CT image; Abdomen; Slice 48 of 80
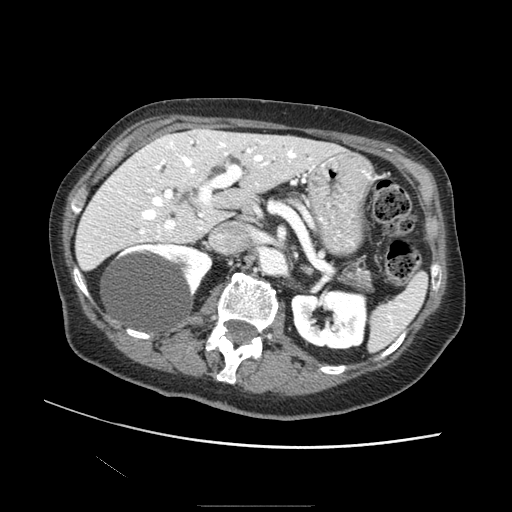

2 pancreas regions are bounded by (left=342, top=258, right=372, bottom=291), (left=287, top=191, right=298, bottom=202).